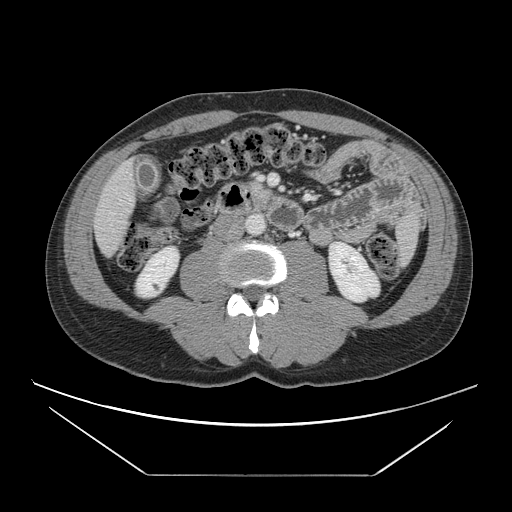

CT scan slice.

pancreas:
  - x1=250, y1=182, x2=261, y2=192